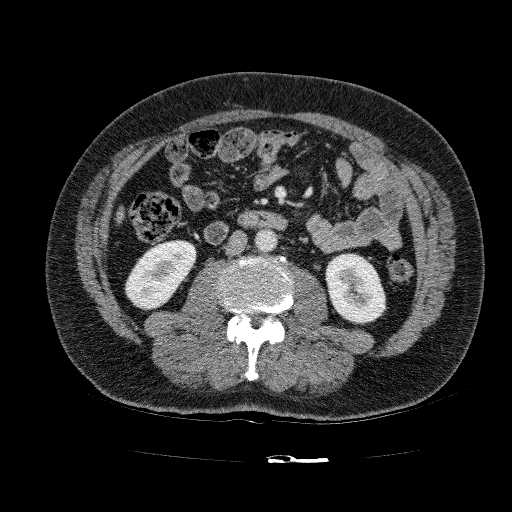

512x512 px | CT slice
2 kidney regions are located at (x1=326, y1=254, x2=385, y2=322), (x1=126, y1=241, x2=195, y2=308). The liver is located at (x1=116, y1=206, x2=124, y2=223).